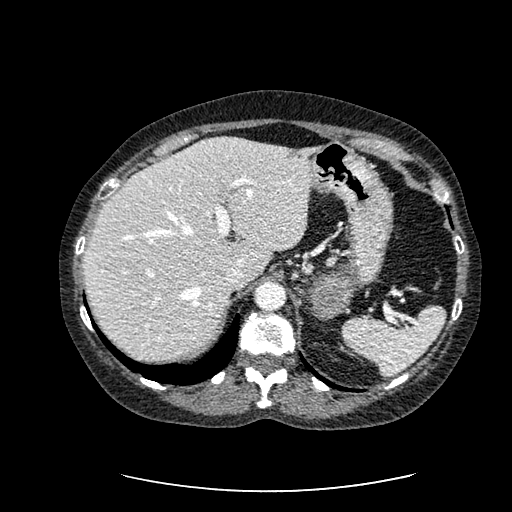

Computed tomography

Hepatic lesion at 288 149 302 155.
Liver at 83 137 321 358.